Field of view 240x240 mm, Brain
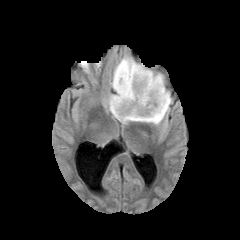
FLAIR magnetic resonance.
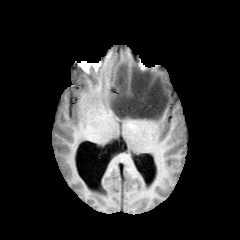
Same slice, T1-weighted magnetic resonance.
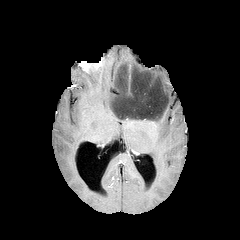
Post-contrast T1-weighted magnetic resonance of the same slice.
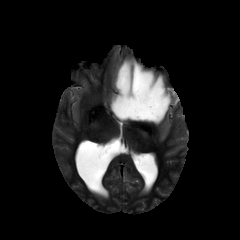
T2-weighted MR image.
{"non-enhancing_tumor_core": ["(112, 64, 169, 120)"], "edema": ["(107, 55, 173, 126)"], "enhancing_tumor": ["(127, 64, 132, 96)"]}